Computed tomography. 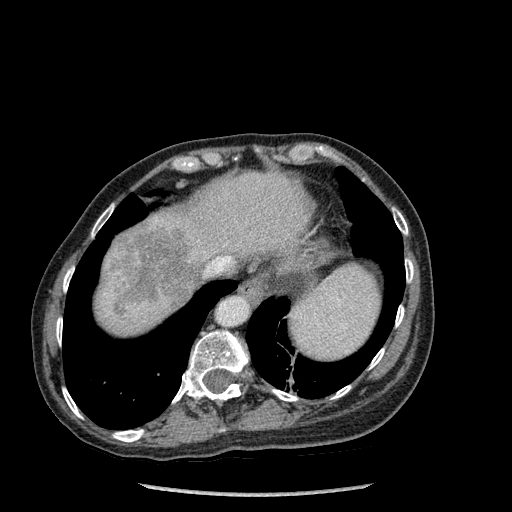
{"hepatic_lesion": ["bbox(115, 231, 197, 302)", "bbox(115, 301, 123, 315)"], "liver": ["bbox(94, 172, 316, 336)"], "lung": ["bbox(62, 193, 236, 429)", "bbox(246, 167, 405, 398)"], "bone": ["bbox(405, 258, 413, 282)", "bbox(91, 204, 114, 237)", "bbox(331, 385, 351, 399)", "bbox(272, 389, 297, 401)", "bbox(392, 208, 407, 234)", "bbox(395, 305, 404, 327)", "bbox(62, 388, 82, 418)", "bbox(369, 348, 384, 369)", "bbox(63, 266, 74, 292)", "bbox(172, 330, 248, 403)", "bbox(56, 317, 62, 345)", "bbox(113, 429, 143, 442)"]}